CT slice. Slice 499/751. 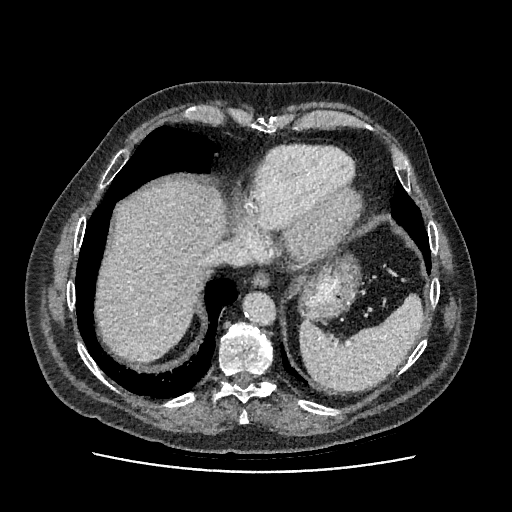
liver: (x1=95, y1=181, x2=227, y2=361)